Computed tomography. Slice 132/178. Image size 512x512.

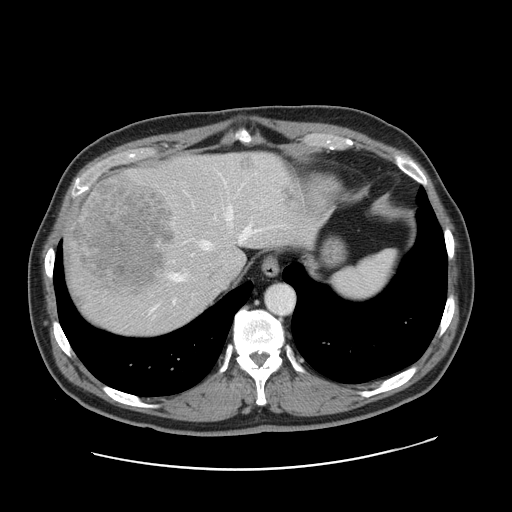
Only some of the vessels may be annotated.
2 liver tumor regions are located at bbox(67, 177, 174, 295); bbox(242, 157, 252, 168). 11 hepatic vessel regions appear at bbox(226, 206, 232, 223); bbox(191, 253, 193, 255); bbox(201, 240, 211, 249); bbox(152, 305, 156, 309); bbox(221, 285, 224, 287); bbox(254, 244, 267, 246); bbox(173, 298, 174, 302); bbox(241, 252, 244, 261); bbox(239, 225, 287, 244); bbox(270, 239, 290, 244); bbox(307, 238, 309, 242).